Slice 50 of 110; CT slice 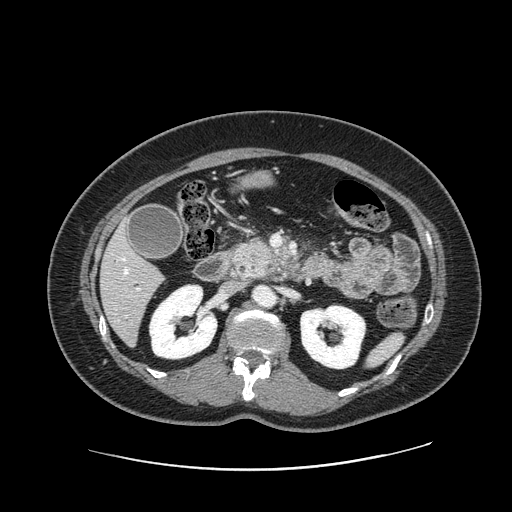

Pancreatic tumor at 244 245 265 265.
Pancreas at 232 240 283 278.